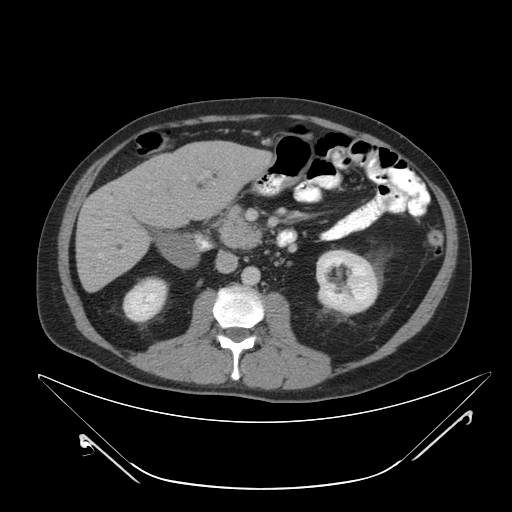

CT slice | Abdomen | 512x512

Pancreatic tumor: [221, 225, 261, 247].
Pancreas: [220, 205, 262, 244], [223, 242, 256, 249].